FLAIR MRI.
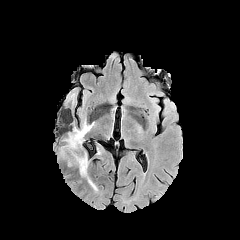
T1-weighted MRI.
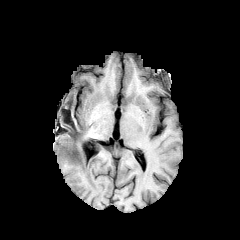
Post-contrast T1-weighted MR image.
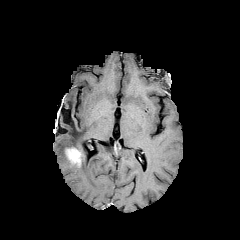
T2-weighted MRI.
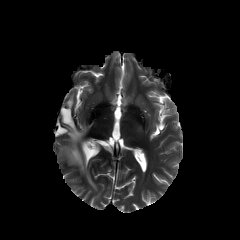
Brain.
<segmentation>
  <non-enhancing_tumor_core>bbox=[79, 149, 87, 163]</non-enhancing_tumor_core>
  <enhancing_tumor>bbox=[65, 147, 81, 165]</enhancing_tumor>
  <edema>bbox=[78, 157, 97, 190]; bbox=[59, 118, 93, 159]; bbox=[66, 92, 76, 106]</edema>
</segmentation>